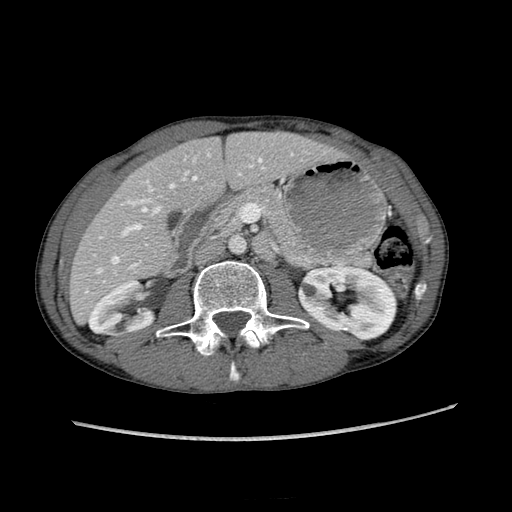
512x512. CT image. Abdomen.

Segmented structures:
• liver: <bbox>65, 133, 342, 322</bbox>
• kidney: <bbox>89, 281, 152, 331</bbox>, <bbox>300, 264, 395, 338</bbox>